Abdomen; CT; 512x512 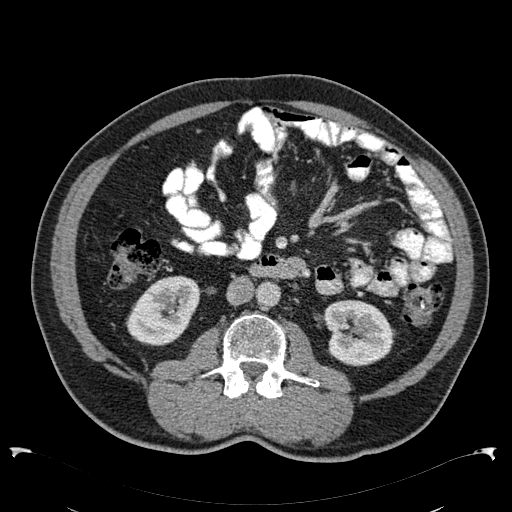
Kidney: <bbox>127, 276, 199, 345</bbox>, <bbox>323, 300, 393, 365</bbox>.